Slice index 462, Computed tomography, 512x512 px
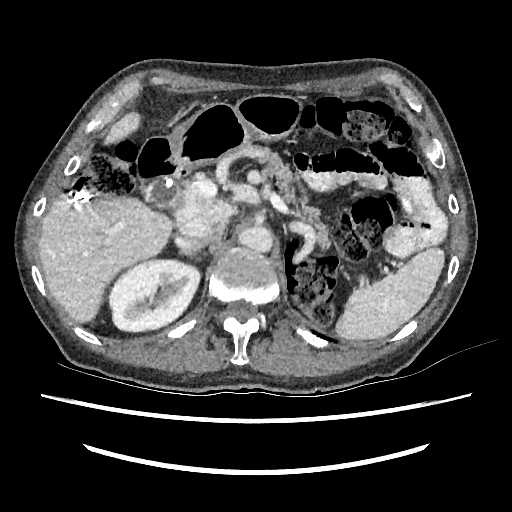 liver:
  - <bbox>105, 114, 138, 142</bbox>
  - <bbox>40, 197, 171, 321</bbox>
kidney:
  - <bbox>110, 260, 199, 331</bbox>